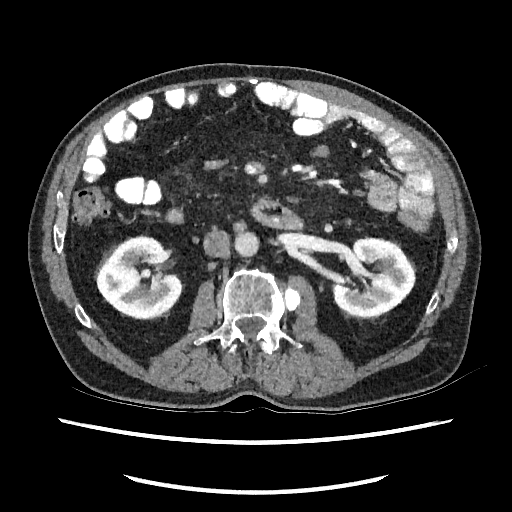 Abdomen, Computed tomography
kidney: 333:237:415:318, 97:235:181:319